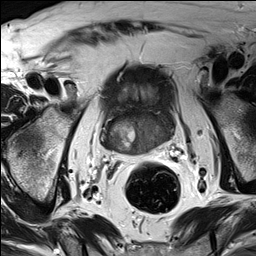
T2-weighted MRI.
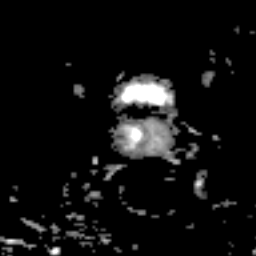
Same slice, ADC MRI.
Prostate
The prostate is bounded by (109, 113, 170, 154).